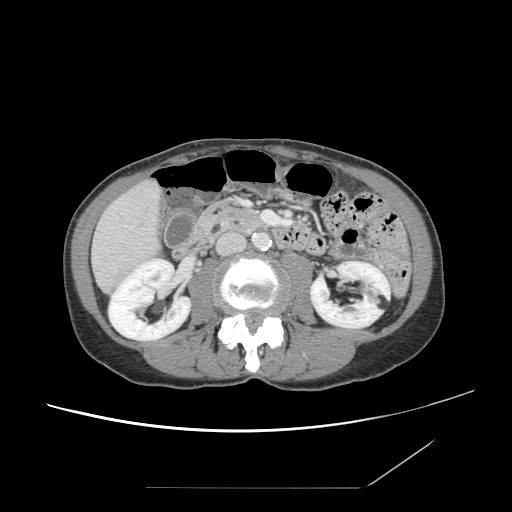 CT scan slice. {
  "pancreas": [
    "rect(199, 201, 266, 237)"
  ]
}